Slice 44 of 90 | CT scan slice | Abdomen 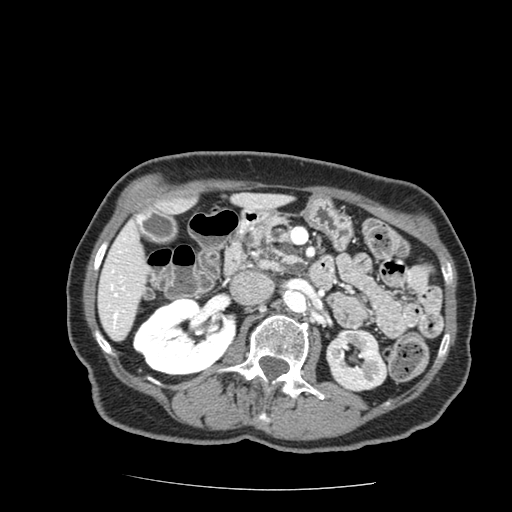
Pancreas = bbox(244, 216, 307, 275).